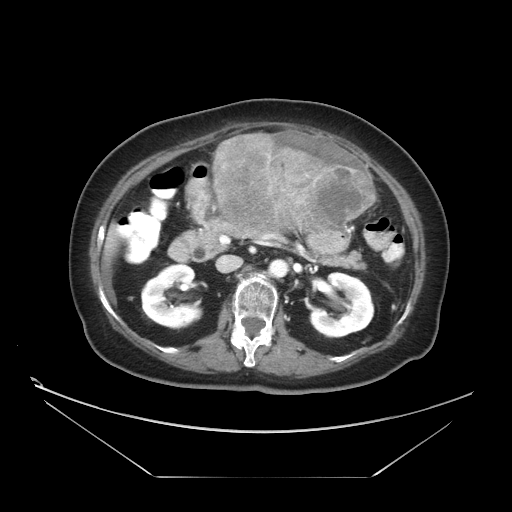 512x512. Computed tomography. Liver.

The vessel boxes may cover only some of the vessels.
Findings:
• liver tumor: x1=214 y1=134 x2=375 y2=232